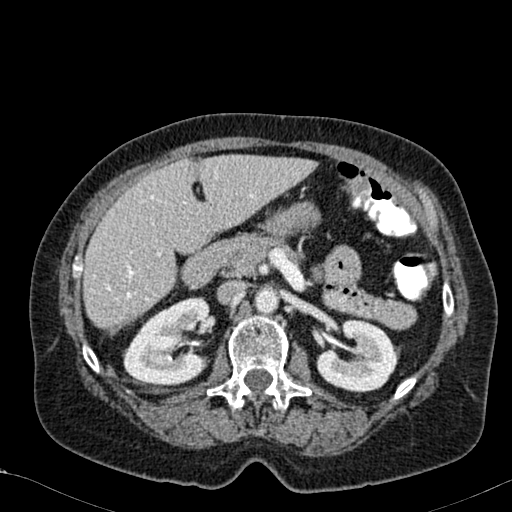
CT scan slice.

Kidney: region(315, 320, 396, 391); region(124, 298, 213, 384).
Liver: region(83, 156, 315, 327).